CT image; Slice index 439
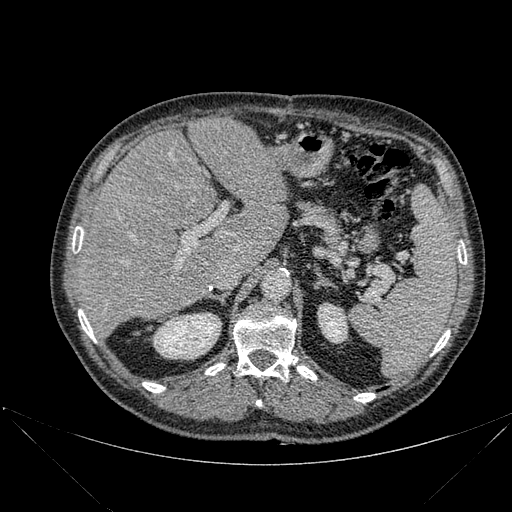 Kidney = <box>318,303,347,342</box>, <box>154,313,221,359</box>.
Bone = <box>78,309,96,342</box>, <box>233,311,297,380</box>, <box>354,393,375,402</box>, <box>205,363,224,375</box>, <box>142,382,164,392</box>, <box>458,250,466,264</box>, <box>72,231,83,252</box>, <box>431,330,449,355</box>, <box>297,366,316,379</box>.
Liver = <box>76,117,289,338</box>.